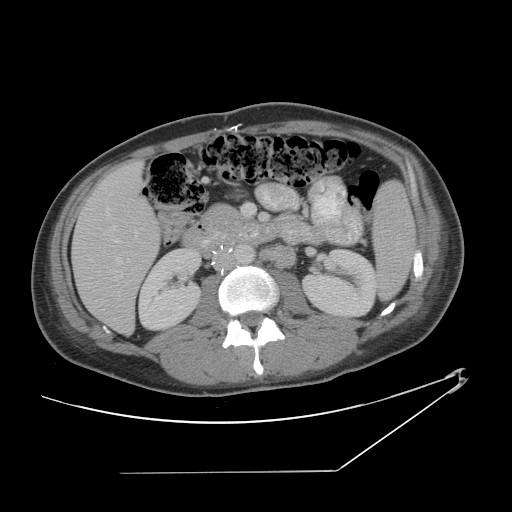 Computed tomography | Liver | 512x512
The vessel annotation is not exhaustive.
Annotated regions:
- hepatic vessel: 105 226 115 234, 116 257 122 263, 115 240 118 242, 115 272 123 279, 128 260 129 261